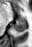 MR | Medial temporal lobe

Anterior hippocampus = <bbox>19, 17, 24, 18</bbox>.
Posterior hippocampus = <bbox>13, 19, 25, 32</bbox>.